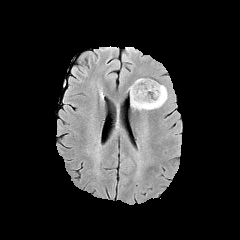
FLAIR MR image.
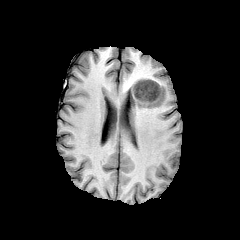
T1-weighted MR.
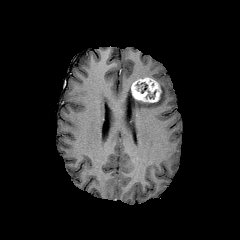
Post-contrast T1-weighted MR image.
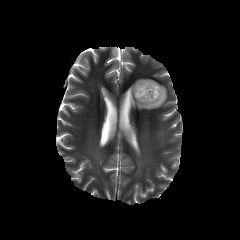
T2-weighted magnetic resonance.
Brain
The enhancing tumor is located at <box>131,77,160,102</box>. 2 non-enhancing tumor core regions are bounded by <box>145,89,156,99</box>, <box>135,82,148,93</box>. The edema appears at <box>127,84,168,110</box>.